512x512 | CT scan slice
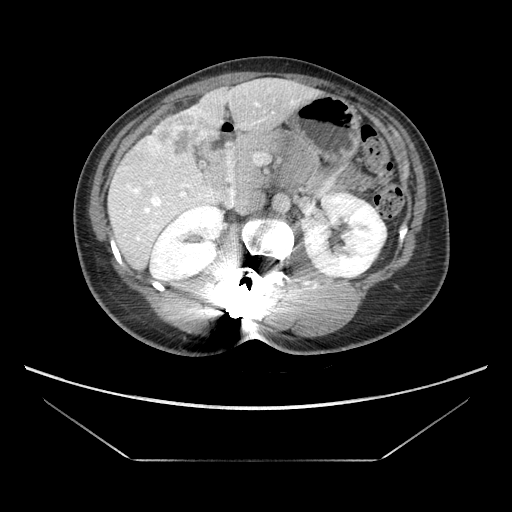
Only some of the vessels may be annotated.
Liver tumor — box=[136, 104, 217, 162].